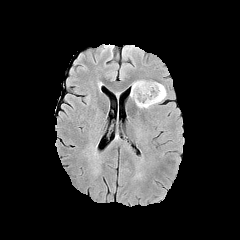
FLAIR MRI.
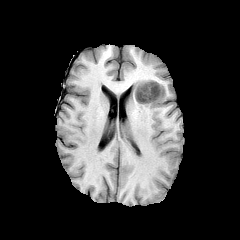
Same slice, T1-weighted MRI.
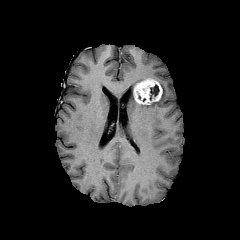
Same slice, post-contrast T1-weighted magnetic resonance.
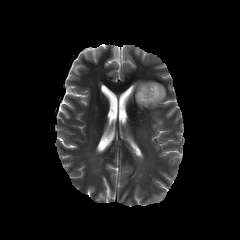
T2-weighted magnetic resonance.
Brain
Findings:
• edema: region(136, 156, 143, 171); region(135, 84, 168, 108); region(130, 80, 143, 98)
• non-enhancing tumor core: region(149, 84, 159, 100)
• enhancing tumor: region(133, 78, 162, 104)